Computed tomography, Image width 398 mm

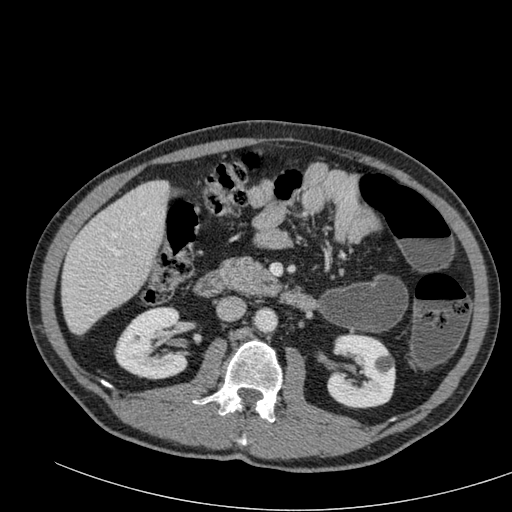 Kidney — (x1=328, y1=335, x2=394, y2=406), (x1=116, y1=308, x2=186, y2=378).
Liver — (x1=62, y1=181, x2=168, y2=333).